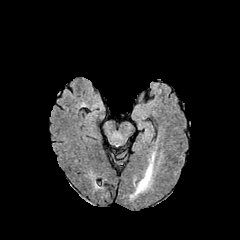
FLAIR magnetic resonance.
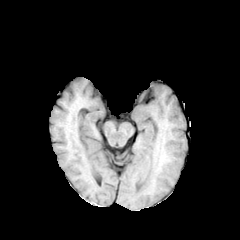
T1-weighted magnetic resonance.
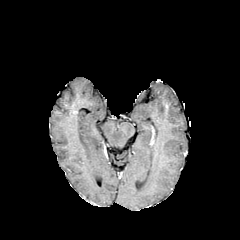
Post-contrast T1-weighted MR image of the same slice.
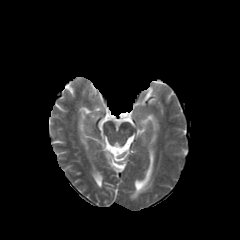
T2-weighted MR.
Edema at <box>133,155,153,195</box>.